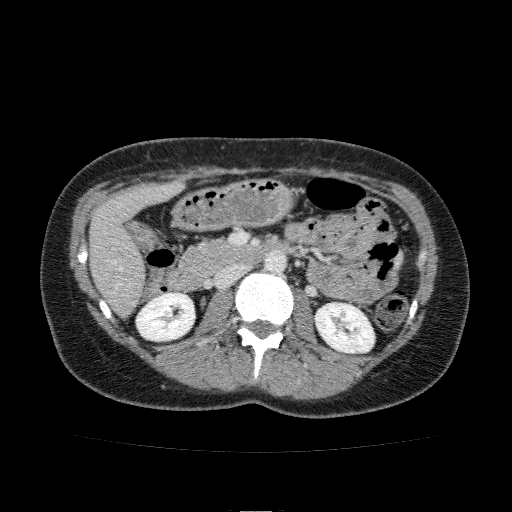 Abdomen, CT scan slice

<segmentation>
  <kidney>rect(315, 303, 374, 352); rect(136, 293, 194, 340)</kidney>
  <liver>rect(89, 182, 182, 315)</liver>
</segmentation>